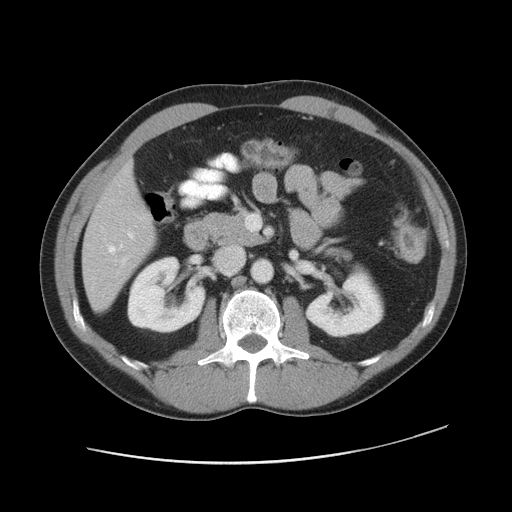 CT slice

Colon tumor — box(399, 225, 426, 262).